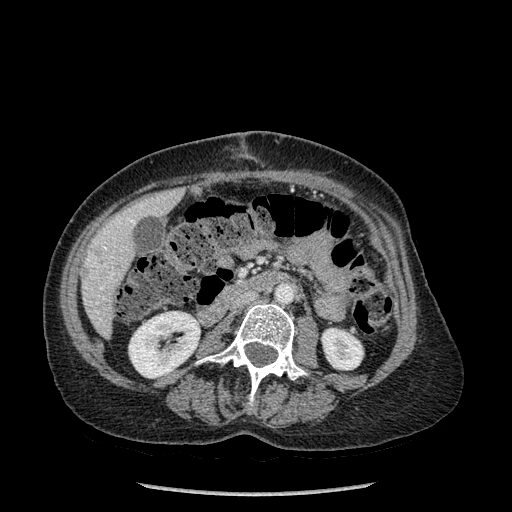
CT image
Kidney at [129,311,200,377], [322,328,363,369].
Bone at [197,302,307,409].
Liver at [80,188,183,336].